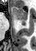

MR. Annotated regions:
• anterior hippocampus: x1=11 y1=6 x2=28 y2=22
• posterior hippocampus: x1=20 y1=23 x2=27 y2=25